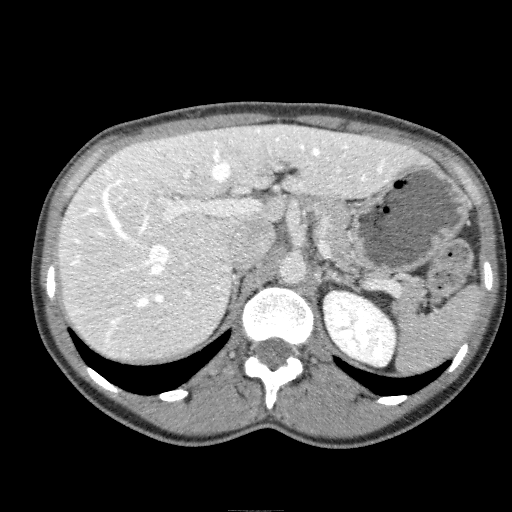 Liver, 512x512, Computed tomography
kidney:
  - (324, 291, 394, 365)
liver:
  - (58, 123, 432, 360)